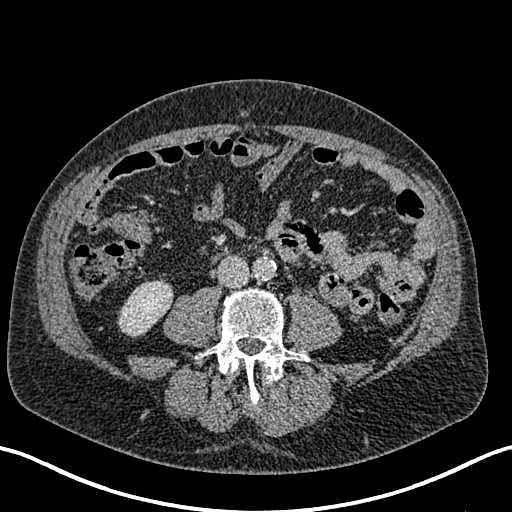

Abdomen. CT.

Annotated regions:
- kidney: x1=119 y1=282 x2=171 y2=335